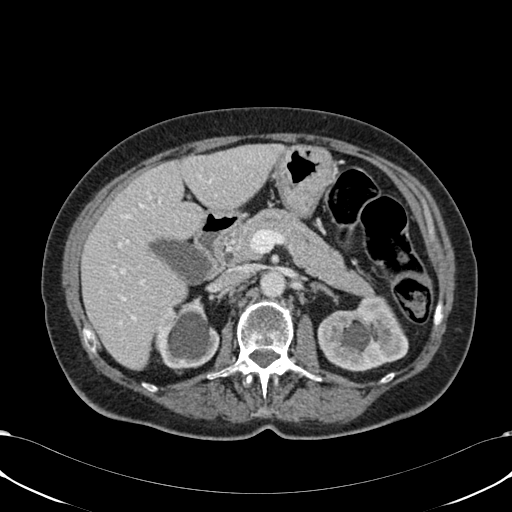

Computed tomography; Liver

Segmented structures:
- kidney: l=157, t=291, r=218, b=368; l=318, t=295, r=407, b=370
- liver: l=81, t=143, r=284, b=369